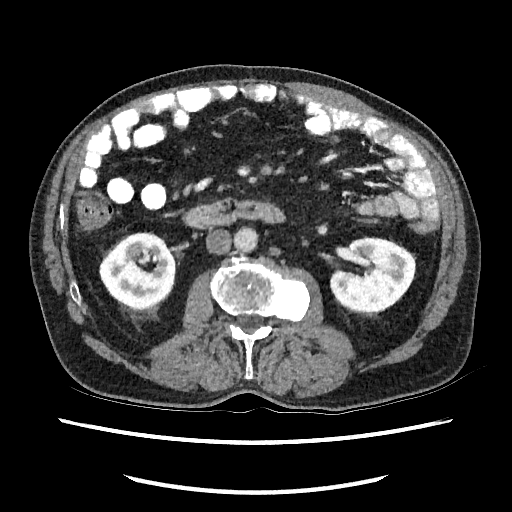
Abdomen. CT. Kidney: [330, 237, 415, 315], [99, 233, 177, 313].